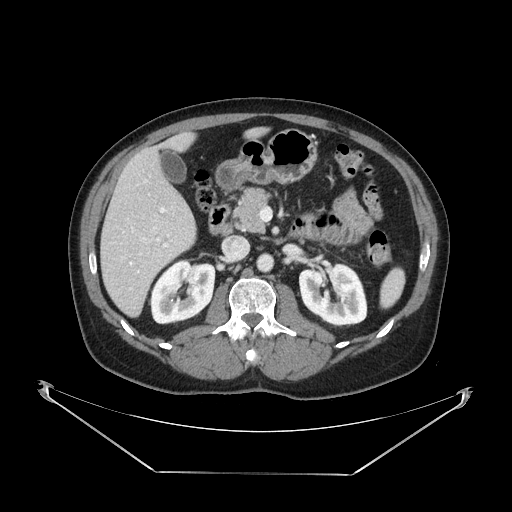 CT

pancreas: box(234, 186, 271, 232)